Brain. Field of view 240 mm wide, 1.00 mm slice spacing.
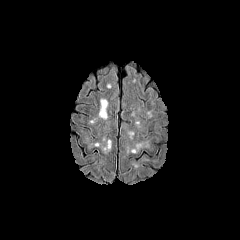
FLAIR MR image.
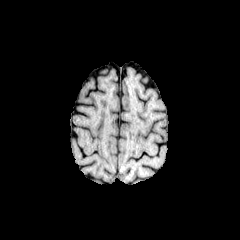
T1-weighted MR of the same slice.
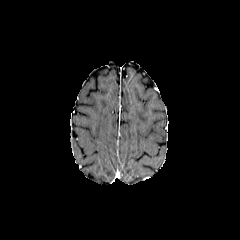
Same slice, post-contrast T1-weighted magnetic resonance.
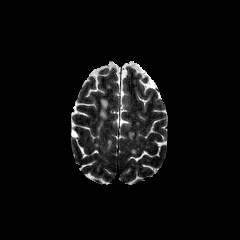
Same slice, T2-weighted magnetic resonance.
<segmentation>
  <edema>l=100, t=101, r=107, b=118</edema>
</segmentation>